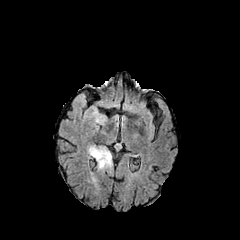
FLAIR MRI.
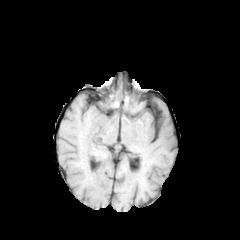
T1-weighted magnetic resonance.
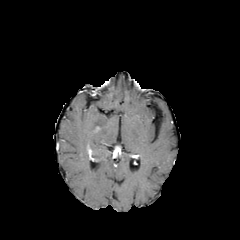
Post-contrast T1-weighted MRI.
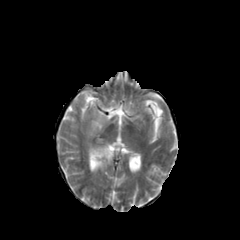
T2-weighted MR.
240x240; Head
Edema = 85:105:108:137, 86:142:112:171.